Magnetic resonance; Field of view 35 mm wide, 1.00 mm slice spacing
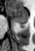
The anterior hippocampus is bounded by (8,7,28,20). The posterior hippocampus is bounded by (14,21,27,27).